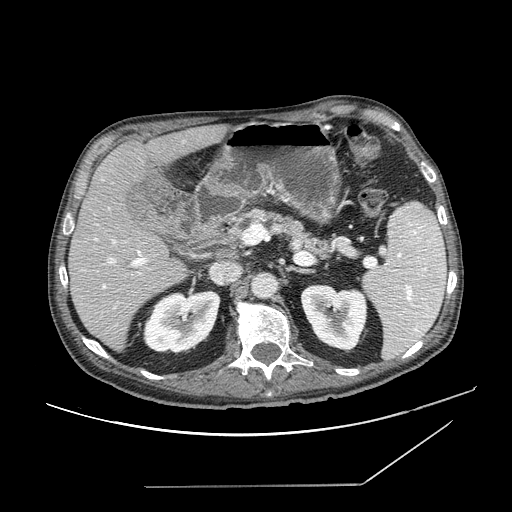 Abdomen; CT slice; Image size 512x512
The pancreas appears at left=230, top=210, right=327, bottom=253.